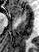 MR

<segmentation>
  <anterior_hippocampus>box=[11, 5, 24, 18]</anterior_hippocampus>
</segmentation>